Magnetic resonance, Hippocampus, Image size 34x49

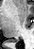

- posterior hippocampus: 8:39:18:42